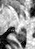 35x49 px | Magnetic resonance
• posterior hippocampus: (14,29,26,41)